FLAIR MRI.
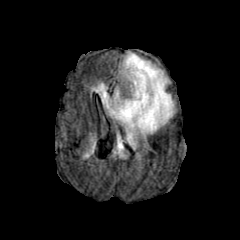
T1-weighted magnetic resonance.
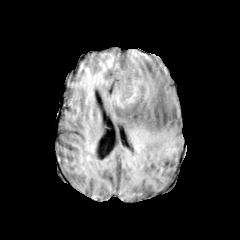
Post-contrast T1-weighted MR image.
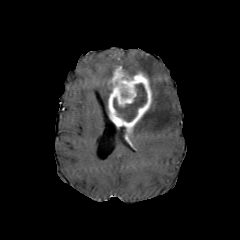
T2-weighted MR.
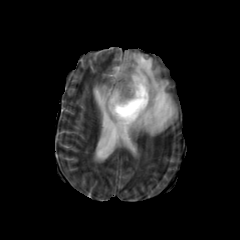
* edema: (left=123, top=51, right=174, bottom=134), (left=92, top=83, right=108, bottom=111), (left=116, top=134, right=123, bottom=150)
* non-enhancing tumor core: (left=113, top=83, right=146, bottom=121)
* enhancing tumor: (left=108, top=65, right=151, bottom=128)